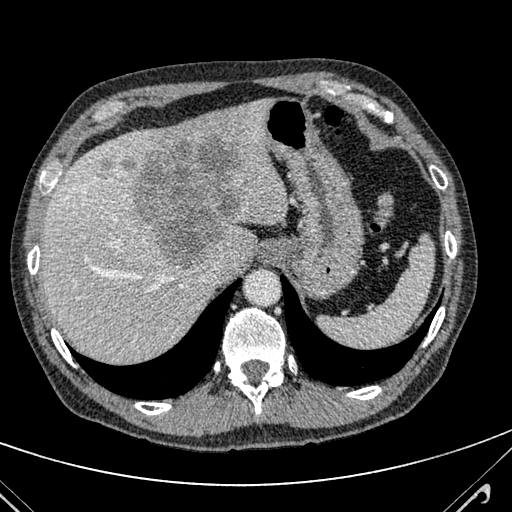

CT

Segmented structures:
• hepatic lesion: x1=134, y1=136, x2=242, y2=266; x1=100, y1=162, x2=109, y2=179; x1=125, y1=160, x2=135, y2=169
• liver: x1=43, y1=100, x2=288, y2=361